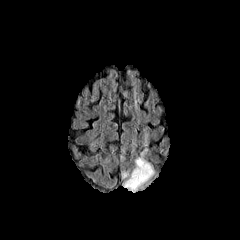
FLAIR MRI.
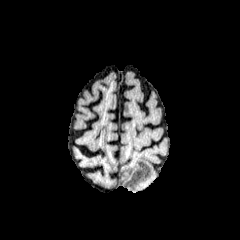
T1-weighted MR image of the same slice.
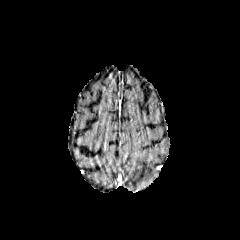
Post-contrast T1-weighted MR of the same slice.
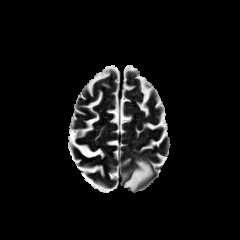
T2-weighted magnetic resonance of the same slice.
Findings:
- edema: box(121, 157, 154, 192)